CT. Slice 50 of 144.
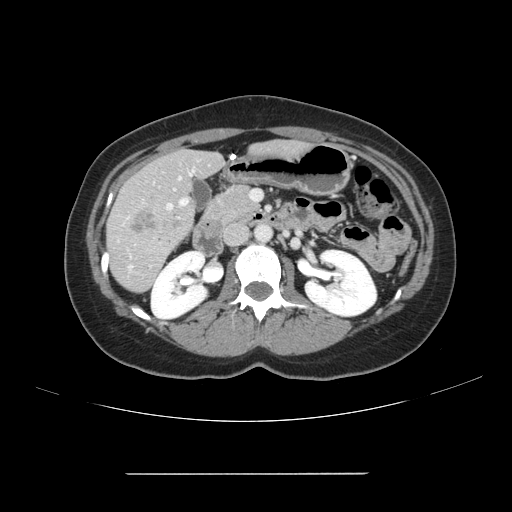
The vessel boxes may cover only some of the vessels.
5 hepatic vessel regions are located at bbox=[179, 177, 180, 179]; bbox=[167, 204, 171, 209]; bbox=[129, 266, 131, 268]; bbox=[180, 199, 187, 205]; bbox=[190, 170, 194, 175]. The liver tumor lies within bbox=[132, 210, 181, 241].